CT image; Slice index 157; Lung

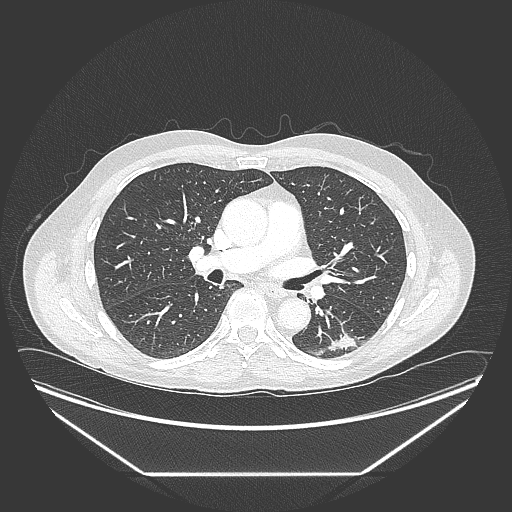
Lung tumor: bounding box {"x1": 326, "y1": 329, "x2": 370, "y2": 354}.